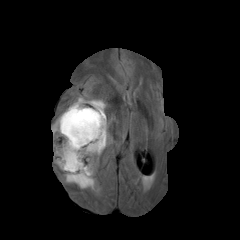
FLAIR MRI.
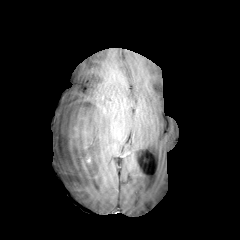
Same slice, T1-weighted MR.
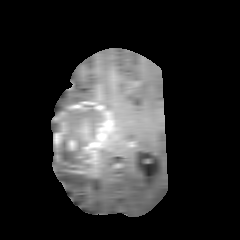
Same slice, post-contrast T1-weighted MR.
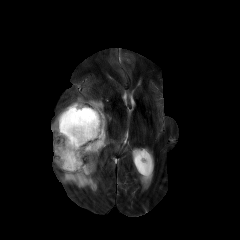
T2-weighted MR image.
Image size 240x240
{
  "enhancing_tumor": [
    "x1=67 y1=101 x2=111 y2=163",
    "x1=54 y1=120 x2=69 y2=147"
  ],
  "edema": [
    "x1=61 y1=158 x2=97 y2=190",
    "x1=51 y1=95 x2=105 y2=139",
    "x1=94 y1=136 x2=112 y2=156"
  ],
  "non-enhancing_tumor_core": [
    "x1=53 y1=109 x2=95 y2=174"
  ]
}